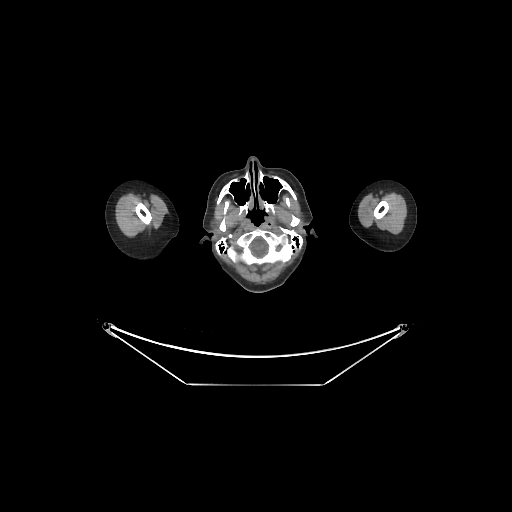 CT slice, Brain
<segmentation>
  <brain>[248,236,268,257]</brain>
</segmentation>